Slice 19/605, CT scan slice

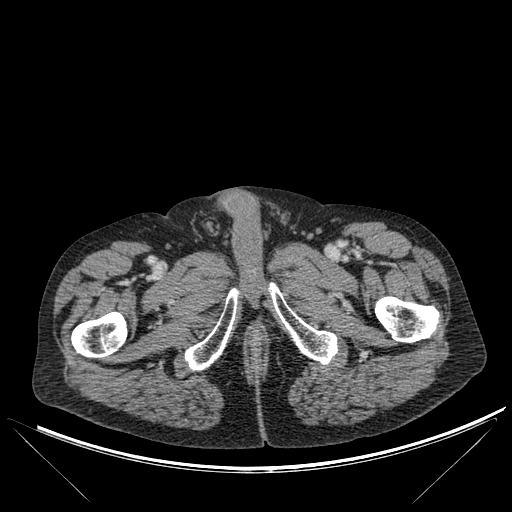
<segmentation>
  <bone>left=269, top=283, right=337, bottom=364; left=185, top=288, right=237, bottom=370; left=71, top=312, right=126, bottom=357; left=375, top=296, right=438, bottom=342</bone>
</segmentation>